FLAIR MR image.
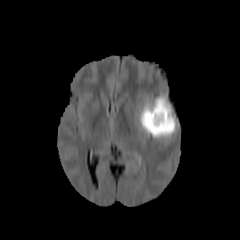
T1-weighted MR image.
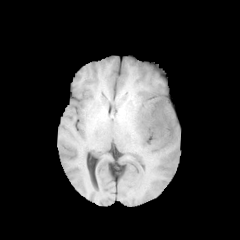
Post-contrast T1-weighted MR image.
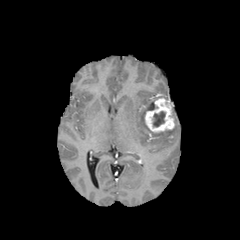
T2-weighted magnetic resonance.
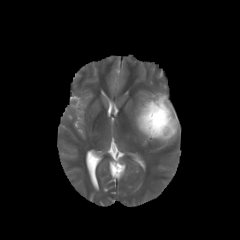
240x240 px; Head
Enhancing tumor: [144,97,176,133].
Edema: [133,94,177,143].
Non-enhancing tumor core: [162,119,177,135], [153,112,165,126].